Image size 512x512; CT slice; Slice 39 of 107
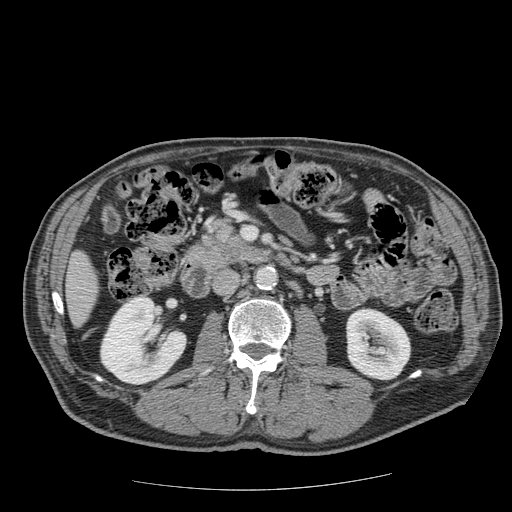
Pancreas = region(200, 235, 249, 265); region(215, 217, 241, 236).
Pancreatic tumor = region(202, 219, 248, 258).